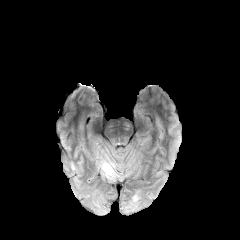
FLAIR MRI.
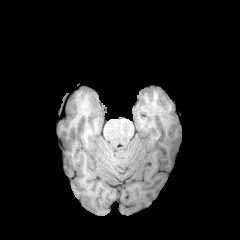
T1-weighted MRI of the same slice.
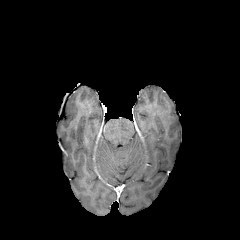
Post-contrast T1-weighted MR image.
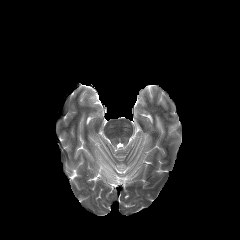
T2-weighted MR image.
Brain. Image size 240x240.
• edema: (98,160,114,179)